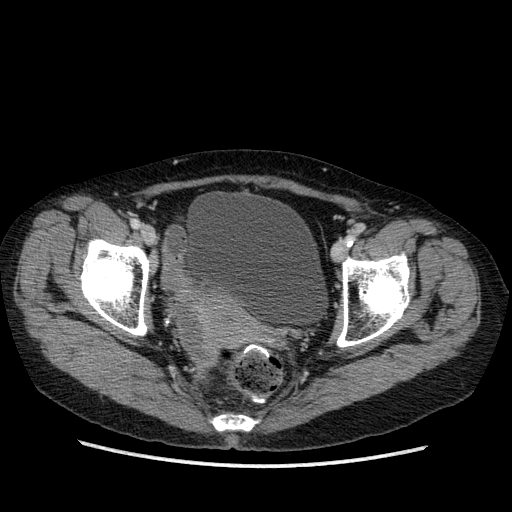
Computed tomography, Lower abdomen, 512x512 px
urinary bladder: (left=182, top=190, right=328, bottom=325)